CT. 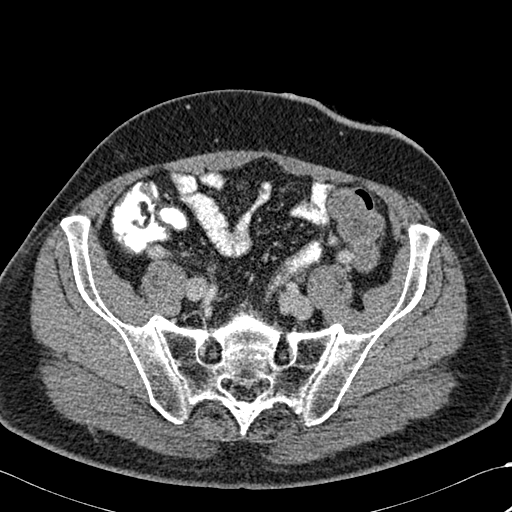 {
  "bone": [
    "bbox=[60, 215, 439, 433]"
  ]
}